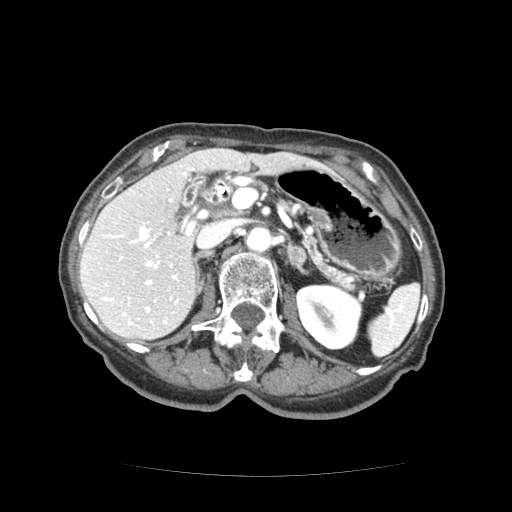 Computed tomography | Image size 512x512
pancreas: l=304, t=235, r=348, b=284; l=217, t=203, r=239, b=217